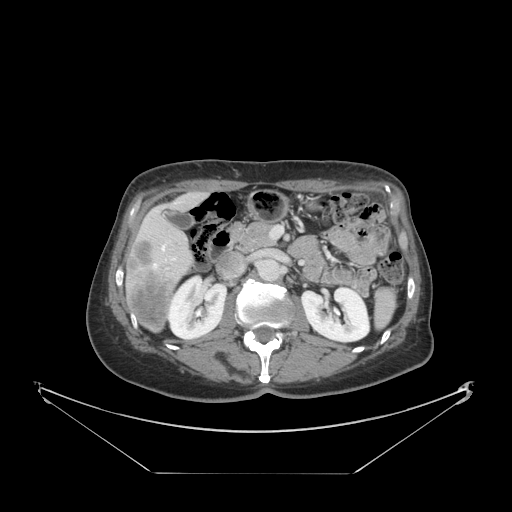
CT image; Abdomen
The spleen is bounded by bbox(376, 290, 395, 325).